Computed tomography | 512x512 | Field of view 335 mm wide, 1.00 mm slice spacing 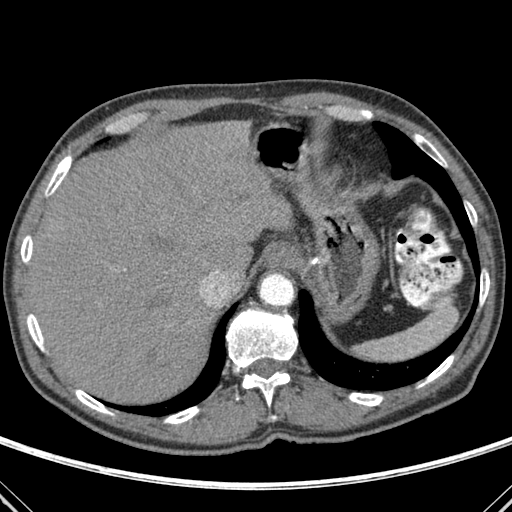

Hepatic lesion: {"x1": 234, "y1": 188, "x2": 250, "y2": 205}.
Lung: {"x1": 373, "y1": 122, "x2": 476, "y2": 272}, {"x1": 298, "y1": 290, "x2": 476, "y2": 390}, {"x1": 103, "y1": 303, "x2": 237, "y2": 416}.
Liver: {"x1": 28, "y1": 119, "x2": 292, "y2": 404}.
Bone: {"x1": 21, "y1": 235, "x2": 32, "y2": 262}, {"x1": 164, "y1": 406, "x2": 199, "y2": 423}, {"x1": 226, "y1": 308, "x2": 297, "y2": 372}, {"x1": 46, "y1": 155, "x2": 71, "y2": 194}, {"x1": 241, "y1": 371, "x2": 289, "y2": 406}, {"x1": 349, "y1": 393, "x2": 382, "y2": 406}, {"x1": 465, "y1": 201, "x2": 477, "y2": 224}, {"x1": 419, "y1": 355, "x2": 453, "y2": 386}, {"x1": 480, "y1": 271, "x2": 489, "y2": 304}, {"x1": 75, "y1": 390, "x2": 111, "y2": 414}, {"x1": 27, "y1": 314, "x2": 44, "y2": 350}, {"x1": 414, "y1": 134, "x2": 446, "y2": 166}.